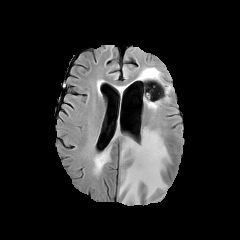
FLAIR MRI.
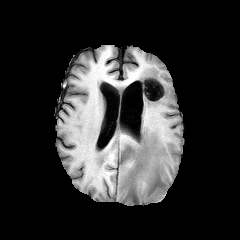
Same slice, T1-weighted MR.
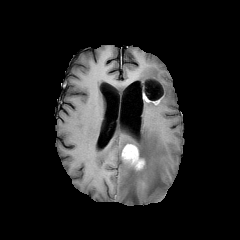
Post-contrast T1-weighted magnetic resonance of the same slice.
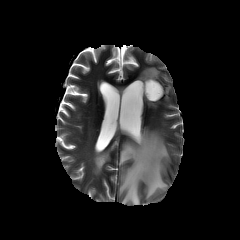
Same slice, T2-weighted MRI.
* enhancing tumor: region(121, 144, 145, 169)
* non-enhancing tumor core: region(130, 160, 147, 173)
* edema: region(94, 147, 111, 171); region(140, 67, 160, 80); region(119, 127, 169, 203)